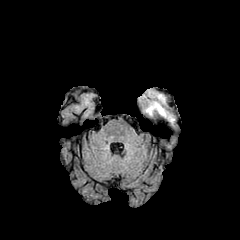
FLAIR magnetic resonance.
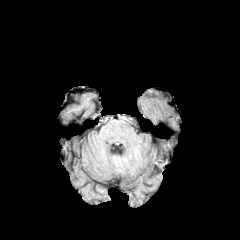
T1-weighted MR image.
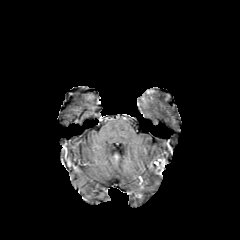
Same slice, post-contrast T1-weighted MRI.
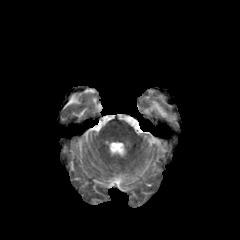
T2-weighted MR of the same slice.
2 edema regions are located at box=[145, 101, 173, 121]; box=[157, 94, 165, 104].